FLAIR MR image.
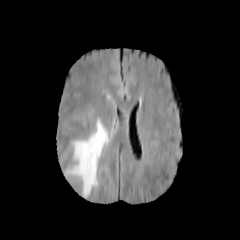
T1-weighted magnetic resonance.
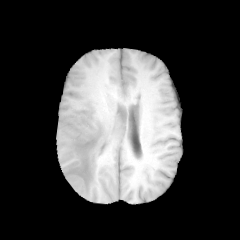
Post-contrast T1-weighted magnetic resonance.
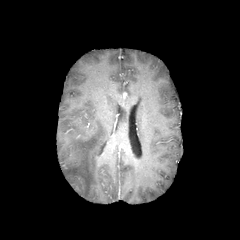
T2-weighted MR.
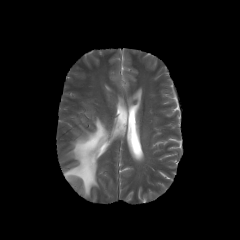
240x240 px
Edema — <bbox>64, 117, 108, 196</bbox>.